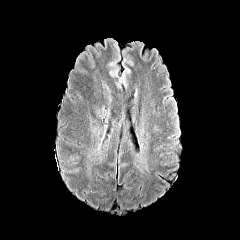
FLAIR MR.
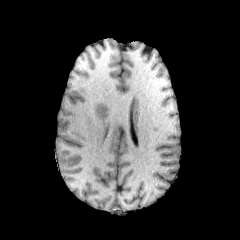
T1-weighted MRI.
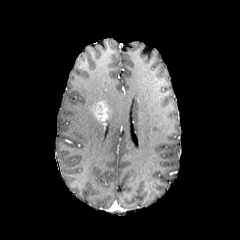
Post-contrast T1-weighted MR image of the same slice.
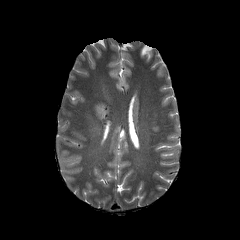
Same slice, T2-weighted MR.
* enhancing tumor: (left=94, top=101, right=108, bottom=120)